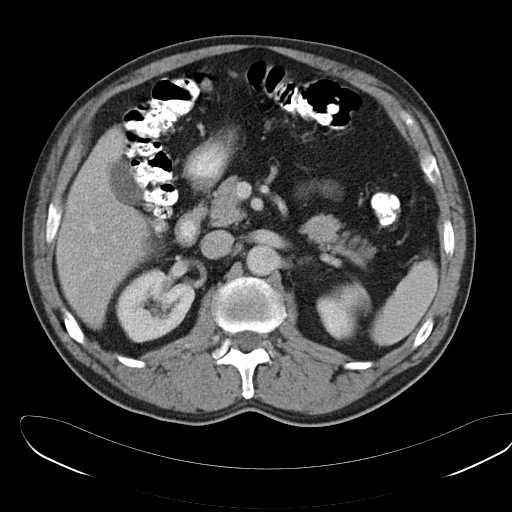

CT image
Spleen = (339,285,368,310), (372,262,436,343).